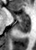

MR image

posterior_hippocampus:
  - bbox(17, 22, 29, 32)
anterior_hippocampus:
  - bbox(12, 13, 29, 21)